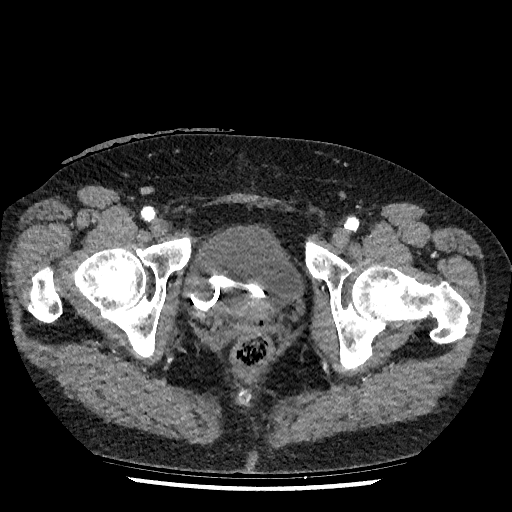
512x512. Pelvis. CT scan slice.
Urinary bladder = (left=200, top=287, right=246, bottom=324), (left=186, top=224, right=296, bottom=304).